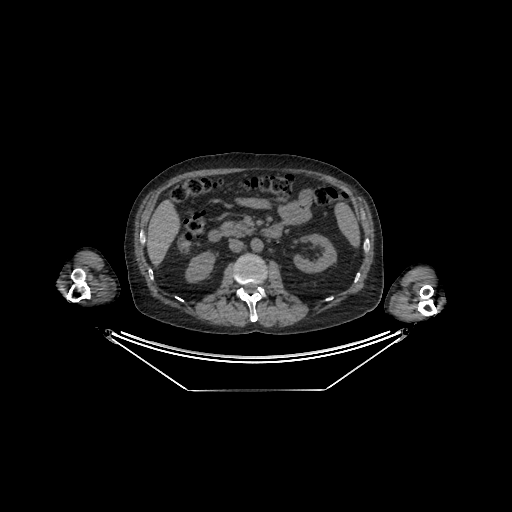

CT slice | Image size 512x512

Kidney = 185,251,215,282; 293,234,336,273.
Liver = 147,200,179,265.